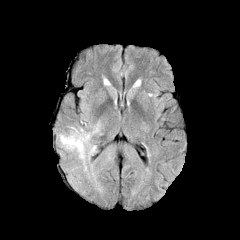
FLAIR MR image.
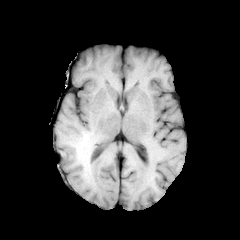
Same slice, T1-weighted magnetic resonance.
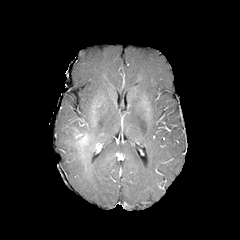
Post-contrast T1-weighted magnetic resonance.
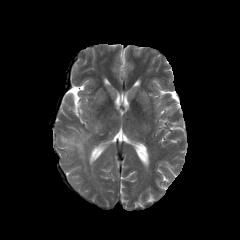
T2-weighted MRI.
Head. 240x240.
Edema at [93, 123, 101, 134], [57, 126, 96, 169].
Non-enhancing tumor core at [74, 129, 96, 159].